Slice 88/134; Abdomen; Image width 372 mm; Computed tomography

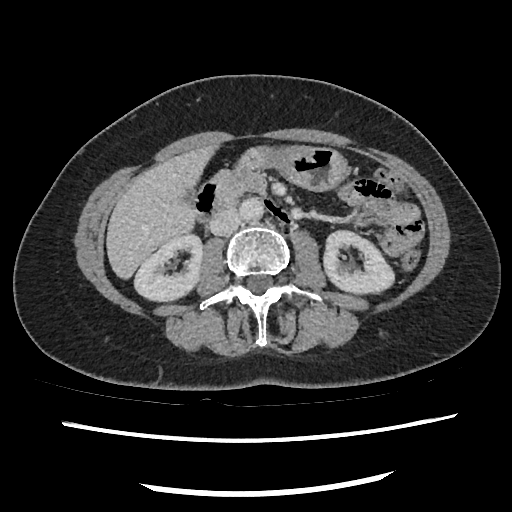 Findings:
• pancreas: 215,171,264,208